CT scan slice.

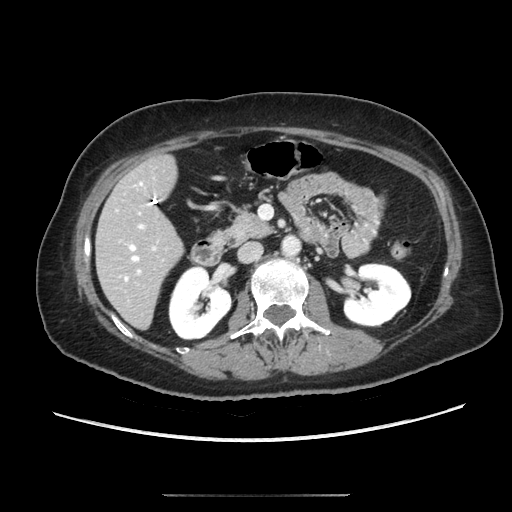

pancreas:
  - 230 210 272 244